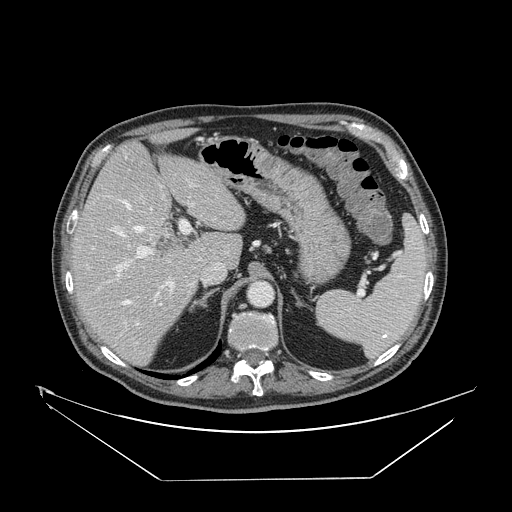

CT. 512x512 px. 2 pancreas regions are located at 284, 246, 294, 256; 268, 235, 279, 247.